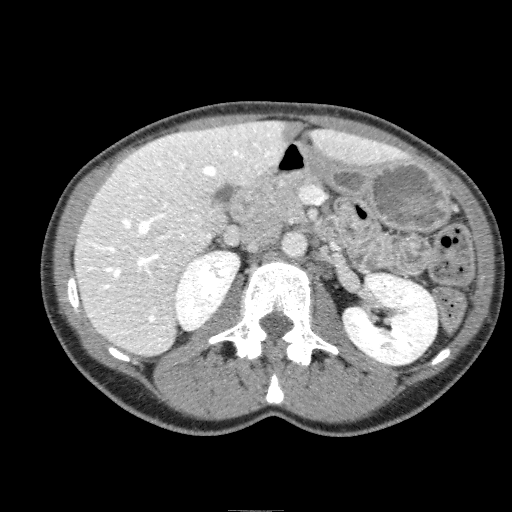 CT scan slice. Abdomen. Liver = <box>308,129,407,164</box>, <box>74,120,287,354</box>.
Kidney = <box>343,274,436,364</box>, <box>175,251,238,330</box>.
Liver lesion = <box>198,210,225,235</box>, <box>278,121,303,143</box>.